Slice 108 of 155; Brain
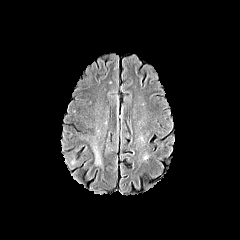
FLAIR MR.
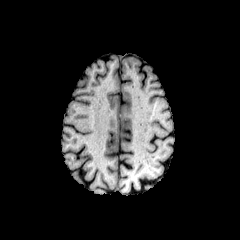
T1-weighted MR.
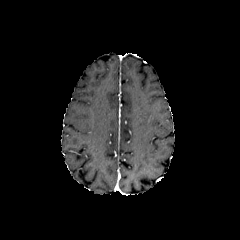
Post-contrast T1-weighted MRI.
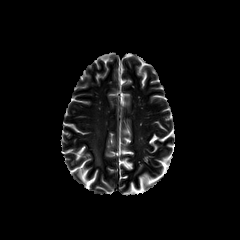
T2-weighted MR.
edema: [x1=93, y1=147, x2=100, y2=164]